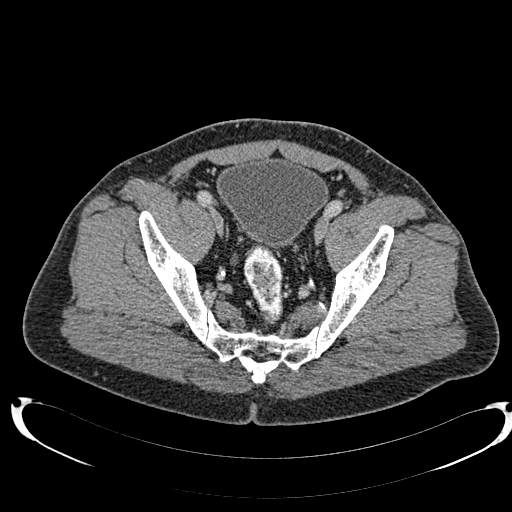

CT image, 512x512
Segmented structures:
* urinary bladder: l=218, t=157, r=328, b=248